Head
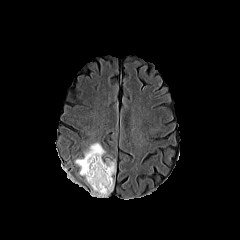
FLAIR MRI.
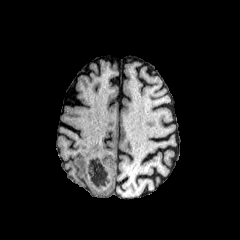
T1-weighted MR image.
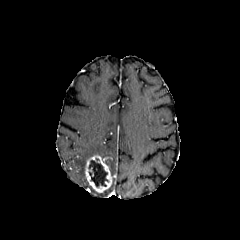
Same slice, post-contrast T1-weighted MR image.
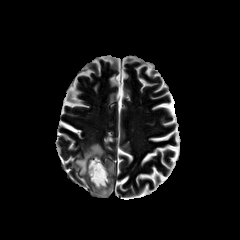
T2-weighted MRI.
Segmented structures:
- enhancing tumor: (84, 155, 112, 193)
- edema: (99, 181, 113, 197), (75, 143, 104, 176), (109, 163, 115, 175)
- non-enhancing tumor core: (88, 158, 109, 187)